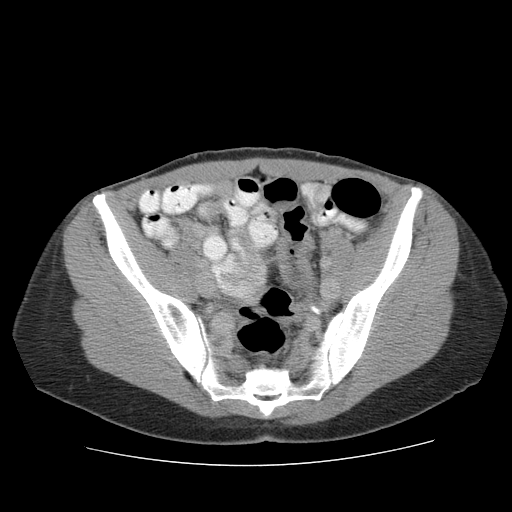 CT.

colon_tumor:
  - 276,231,290,283
  - 297,235,313,276